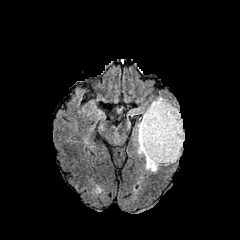
FLAIR MR.
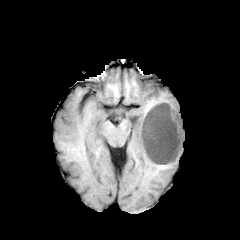
T1-weighted MR of the same slice.
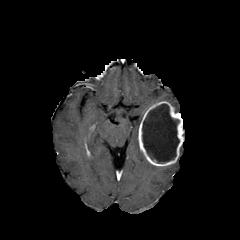
Post-contrast T1-weighted MRI.
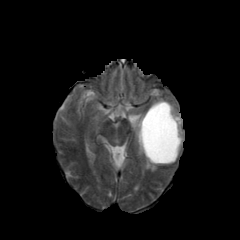
T2-weighted MR image.
Brain; 240x240 px
2 edema regions are bounded by x1=147 y1=96 x2=170 y2=109, x1=133 y1=117 x2=158 y2=172. The enhancing tumor appears at x1=137 y1=100 x2=184 y2=165. The non-enhancing tumor core is located at x1=143 y1=104 x2=178 y2=162.